Image size 37x45. MRI slice. Slice 31/39.

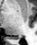 <segmentation>
  <posterior_hippocampus>(x1=11, y1=37, x2=20, y2=39)</posterior_hippocampus>
</segmentation>